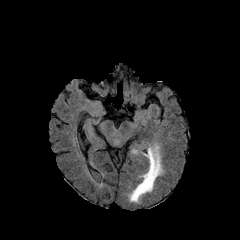
FLAIR MR.
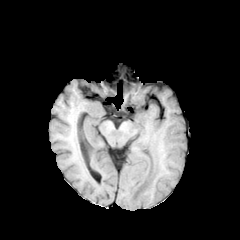
T1-weighted MR image.
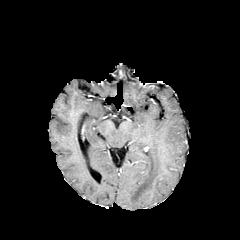
Same slice, post-contrast T1-weighted MRI.
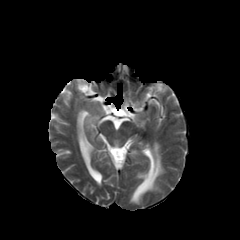
T2-weighted MRI of the same slice.
Edema = bbox(130, 145, 163, 203).